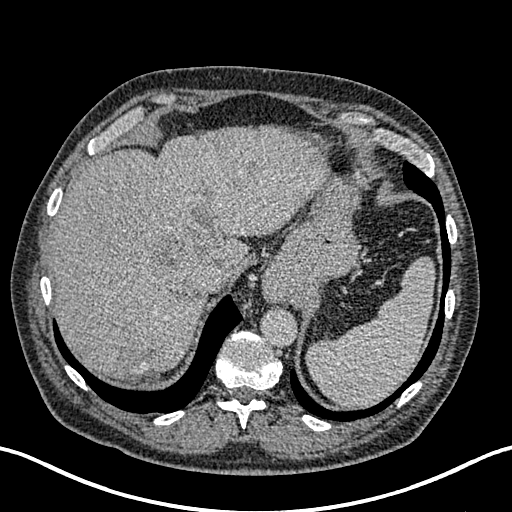 CT scan slice
<segmentation>
  <focal_liver_lesion>(188, 203, 213, 230), (146, 231, 214, 281), (117, 346, 156, 377), (244, 162, 260, 178), (165, 279, 203, 306)</focal_liver_lesion>
  <liver>(49, 127, 327, 379)</liver>
</segmentation>